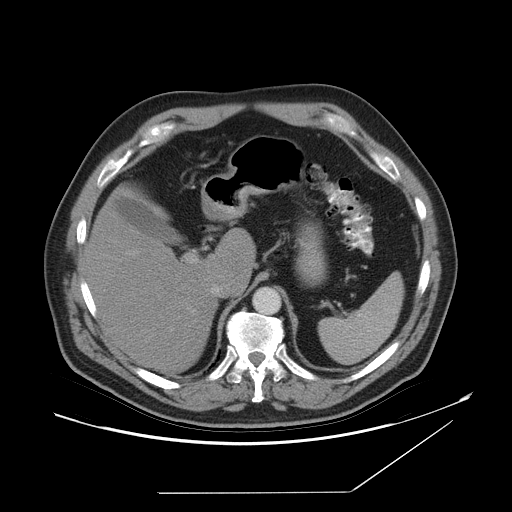
CT. Segmented structures:
• spleen: box(319, 275, 403, 363)